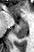 MRI, Image size 34x52, Hippocampus
<segmentation>
  <anterior_hippocampus>rect(19, 18, 23, 20)</anterior_hippocampus>
  <posterior_hippocampus>rect(14, 21, 27, 38)</posterior_hippocampus>
</segmentation>